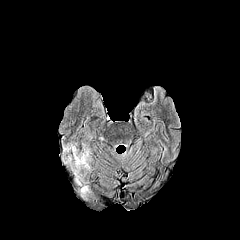
FLAIR MR.
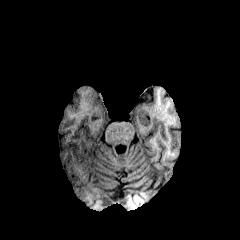
T1-weighted MR.
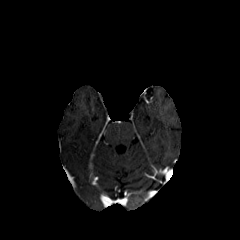
Post-contrast T1-weighted magnetic resonance of the same slice.
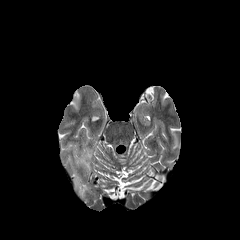
T2-weighted MR image.
Brain
Edema = <bbox>61, 142, 89, 194</bbox>.